CT, Abdomen, Slice 494/845, Image width 472 mm
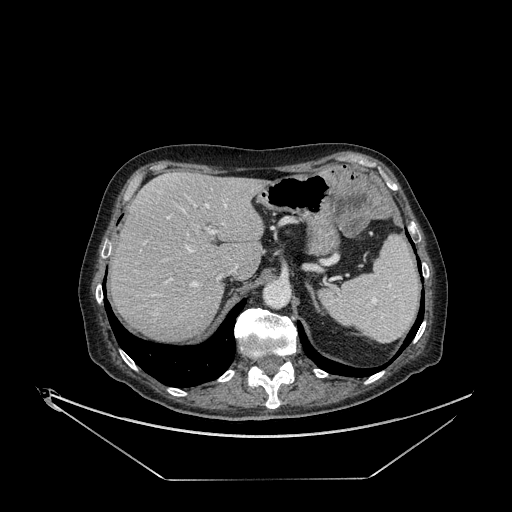

Segmented structures:
* liver: <box>111,172,268,341</box>